Field of view 351 mm wide, 1.00 mm slice spacing. Pelvis. CT slice. 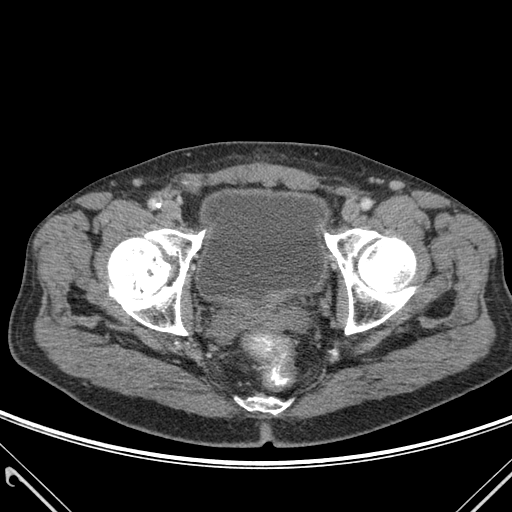

3 bone regions are located at 108:229:204:335, 325:228:415:334, 237:397:289:414. The urinary bladder is bounded by 198:193:325:308.